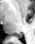
Magnetic resonance

Posterior hippocampus = bbox(15, 34, 22, 38).